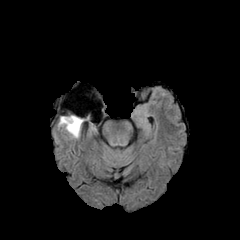
FLAIR MRI.
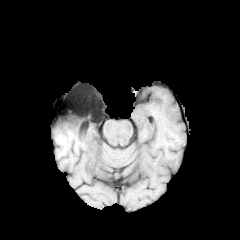
Same slice, T1-weighted magnetic resonance.
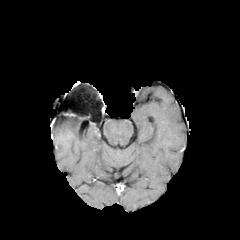
Same slice, post-contrast T1-weighted MR.
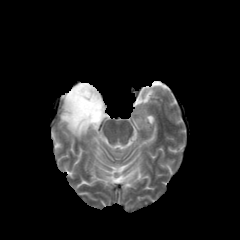
T2-weighted MR image of the same slice.
Image size 240x240
Non-enhancing tumor core: bounding box x1=60 y1=114 x2=81 y2=129.
Edema: bounding box x1=57 y1=116 x2=89 y2=138.